Slice 11 of 53; Image width 444 mm; Computed tomography 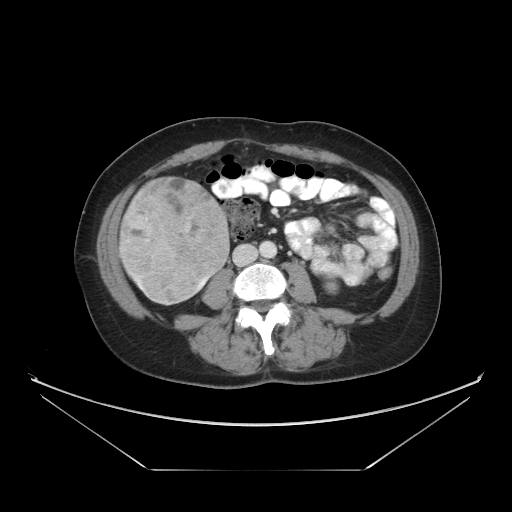 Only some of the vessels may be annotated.
Annotated regions:
• liver tumor: box(119, 178, 228, 303)